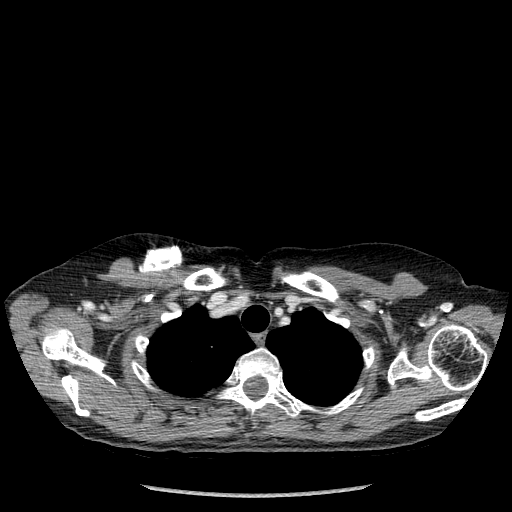 CT slice
Annotated regions:
- bone: x1=41, y1=323, x2=115, y2=385; x1=281, y1=272, x2=338, y2=302; x1=182, y1=267, x2=225, y2=290; x1=415, y1=398, x2=466, y2=420; x1=161, y1=308, x2=181, y2=322; x1=325, y1=309, x2=349, y2=327; x1=135, y1=334, x2=148, y2=353; x1=387, y1=324, x2=487, y2=390; x1=131, y1=361, x2=153, y2=388; x1=59, y1=374, x2=89, y2=416; x1=363, y1=346, x2=374, y2=368; x1=218, y1=347, x2=362, y2=417
- lung: x1=147, y1=304, x2=269, y2=396; x1=266, y1=307, x2=362, y2=405